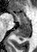 MRI
Posterior hippocampus: bounding box <box>14,22,29,39</box>.
Anterior hippocampus: bounding box <box>14,13,28,21</box>, <box>8,10,12,11</box>.